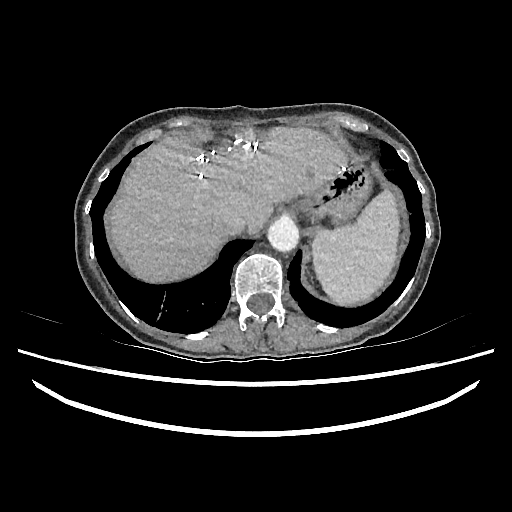 Image size 512x512; Liver; CT slice
liver: {"x1": 111, "y1": 127, "x2": 344, "y2": 281}